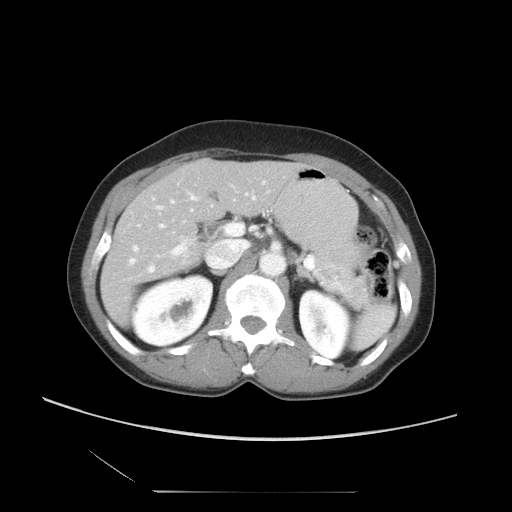
CT | 512x512 px
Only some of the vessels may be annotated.
Segmented structures:
- hepatic vessel (principal 15 of 17): 231,185,236,191; 187,192,196,200; 170,236,192,261; 137,224,139,226; 151,197,153,199; 170,199,173,202; 129,258,134,263; 158,223,163,227; 262,181,264,183; 245,192,254,198; 132,245,137,250; 156,205,162,212; 156,254,160,257; 182,220,184,222; 147,265,154,271